FLAIR MR.
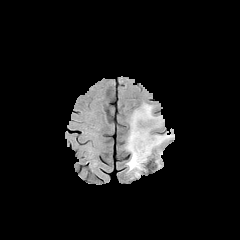
T1-weighted magnetic resonance.
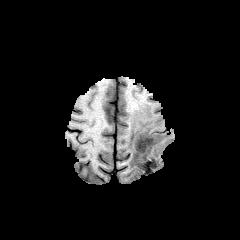
Post-contrast T1-weighted MR image.
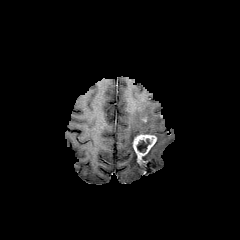
T2-weighted MR.
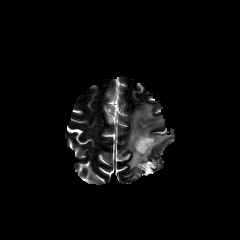
The edema appears at {"x1": 126, "y1": 104, "x2": 169, "y2": 175}. The non-enhancing tumor core appears at {"x1": 137, "y1": 140, "x2": 149, "y2": 151}. The enhancing tumor is located at {"x1": 132, "y1": 134, "x2": 156, "y2": 163}.